Image size 512x512 | Slice 286/761 | CT image | Liver
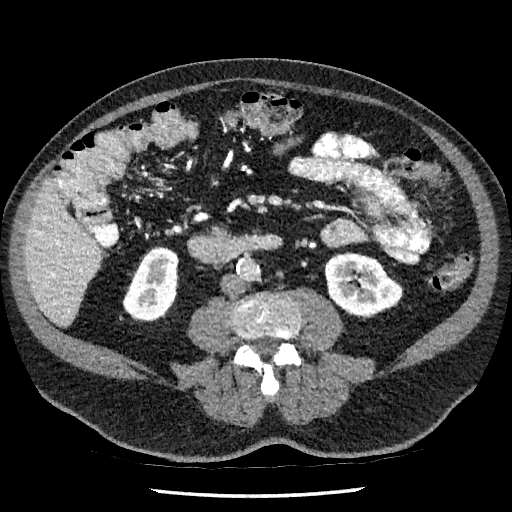

Kidney at box(124, 250, 177, 319); box(325, 254, 401, 315).
Liver at box(25, 182, 101, 326).